FLAIR MR.
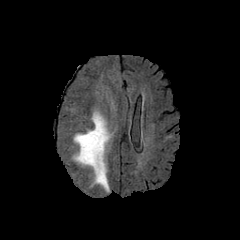
T1-weighted MR.
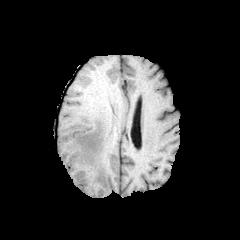
Post-contrast T1-weighted MR image.
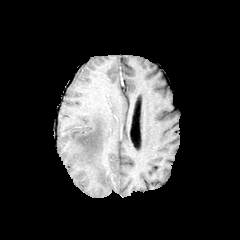
T2-weighted MRI.
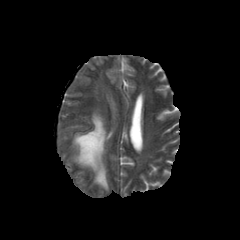
edema:
  - 72:111:111:191